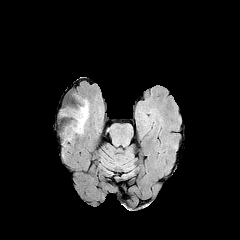
FLAIR MRI.
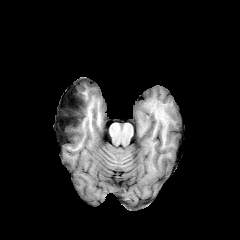
Same slice, T1-weighted MRI.
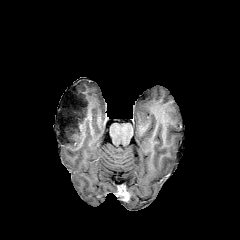
Post-contrast T1-weighted MRI.
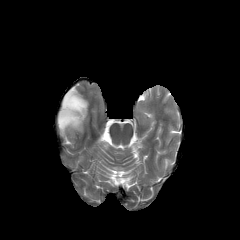
T2-weighted MR image of the same slice.
240x240.
non-enhancing tumor core: (x1=60, y1=100, x2=89, y2=133)